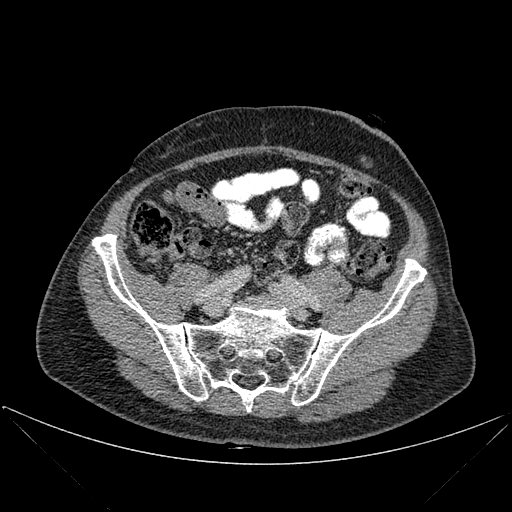
CT scan slice.

Bone: bounding box (92, 234, 426, 411).